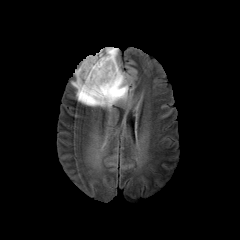
FLAIR magnetic resonance.
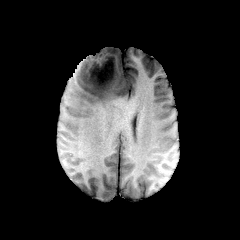
T1-weighted MRI of the same slice.
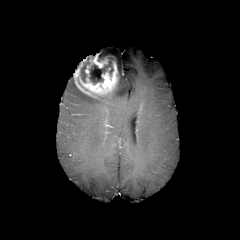
Same slice, post-contrast T1-weighted MR.
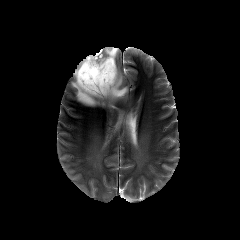
T2-weighted magnetic resonance of the same slice.
Head
Non-enhancing tumor core at 80 54 116 84, 112 66 120 94.
Enhancing tumor at 74 58 118 97, 89 54 107 67.
Edema at 71 47 132 109.